CT slice | Pelvis | Slice 133/917

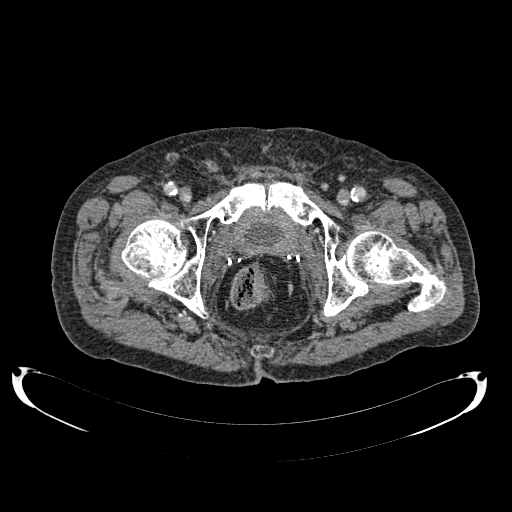

Urinary bladder = bbox(245, 223, 281, 245).